FLAIR MRI.
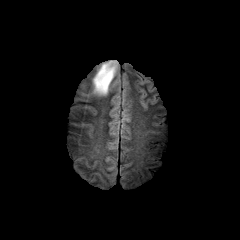
T1-weighted MR.
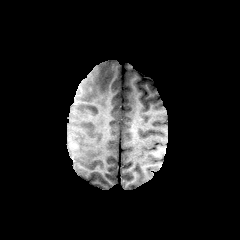
Post-contrast T1-weighted magnetic resonance.
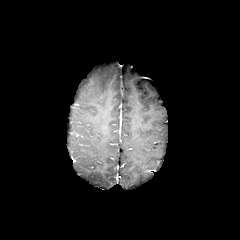
T2-weighted MR image.
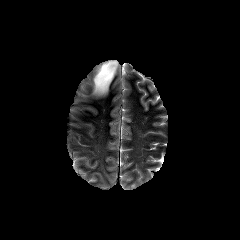
Head
Edema: (x1=94, y1=60, x2=117, y2=93).